FLAIR MR.
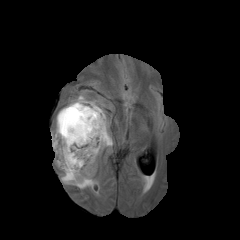
T1-weighted MR.
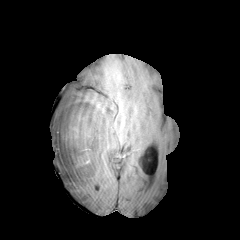
Post-contrast T1-weighted MR.
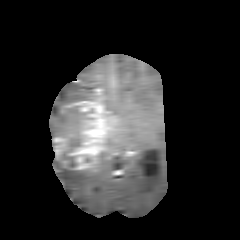
T2-weighted MR image.
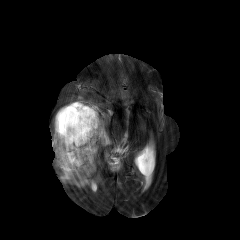
Head
Segmented structures:
• enhancing tumor: (53, 101, 107, 169)
• non-enhancing tumor core: (53, 108, 78, 137), (69, 139, 79, 150), (56, 151, 76, 170)
• edema: (52, 90, 89, 128), (92, 99, 105, 106), (54, 156, 98, 188), (108, 131, 112, 146)